Field of view 381x381 mm. Slice 266 of 424. CT slice. Abdomen. 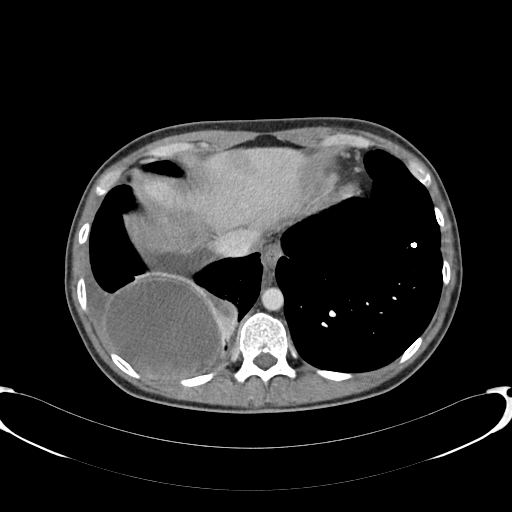 The focal liver lesion is bounded by [231,152,249,170]. The liver is at [142,148,312,233].